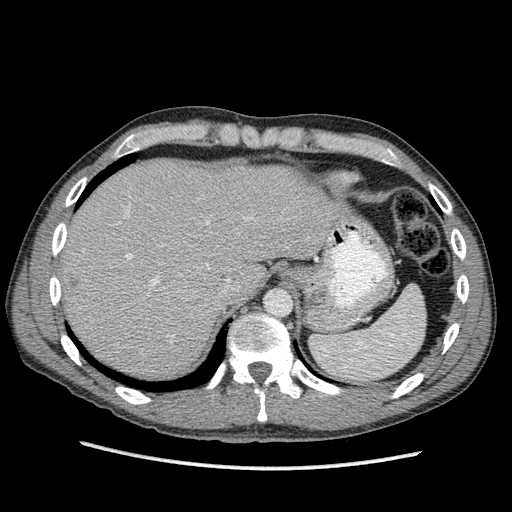
Computed tomography; Abdomen
<segmentation>
  <liver_lesion>(68,276,76,285)</liver_lesion>
  <liver>(57,158,340,380)</liver>
</segmentation>